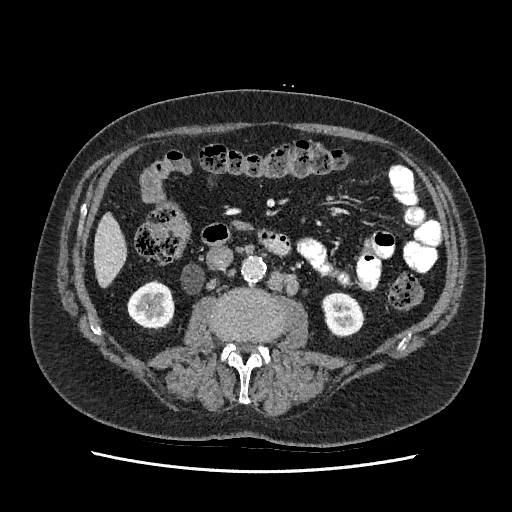
CT slice
The liver is bounded by [94,214,125,286]. 2 kidney regions are located at [323,293,362,335], [128,282,173,327].